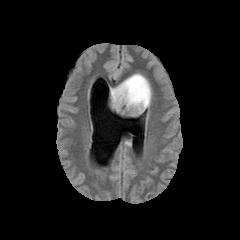
FLAIR magnetic resonance.
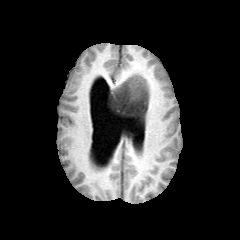
T1-weighted MR.
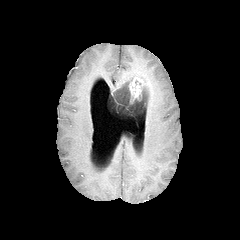
Same slice, post-contrast T1-weighted MR.
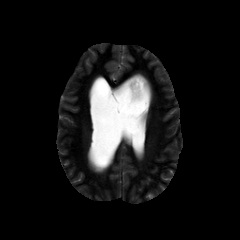
T2-weighted MR image.
Brain
{"edema": ["109 70 154 109"], "enhancing_tumor": ["127 74 148 104"], "non-enhancing_tumor_core": ["109 82 148 119"]}